Abdomen, 512x512, CT

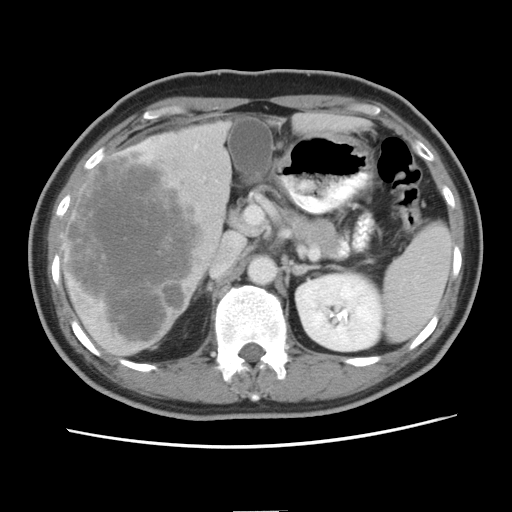 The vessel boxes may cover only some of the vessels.
The liver tumor appears at left=65, top=152, right=202, bottom=344.